Image size 512x512, CT 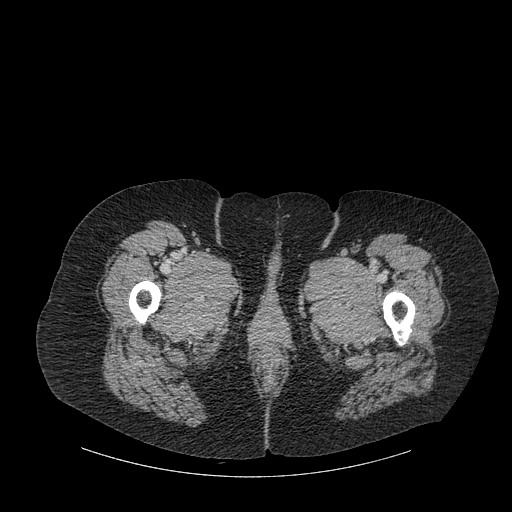 2 bone regions appear at <box>129,281,160,323</box>, <box>383,291,414,345</box>.